Field of view 320 mm wide, 5.00 mm slice spacing | CT slice
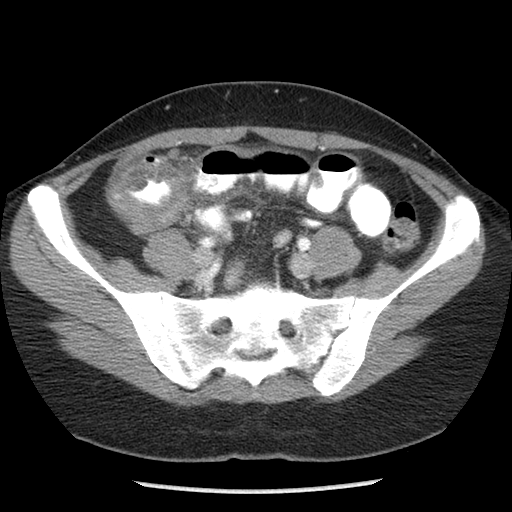

colon tumor: 113:191:188:231